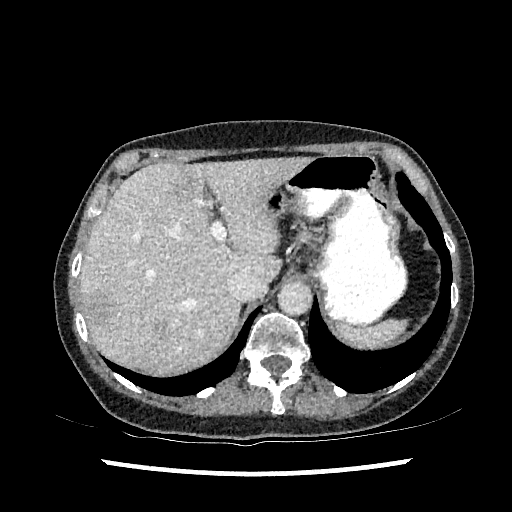
CT image

The liver is located at l=80, t=157, r=311, b=373. 3 focal liver lesion regions are bounded by l=155, t=321, r=167, b=332; l=83, t=289, r=117, b=326; l=173, t=176, r=197, b=200.